Slice 37 of 85 | 512x512 px | CT scan slice 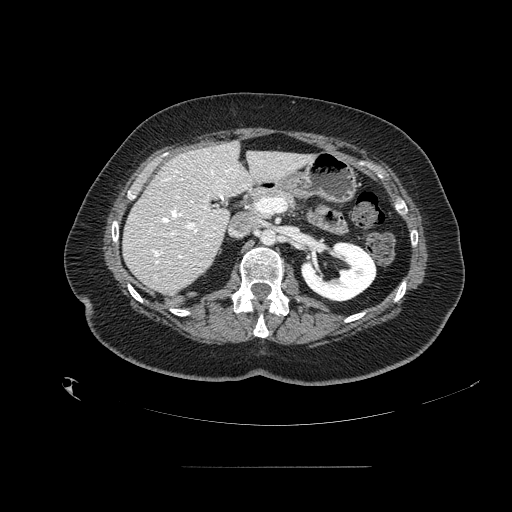
The pancreas is bounded by 240,187,289,218.